Slice 99/155
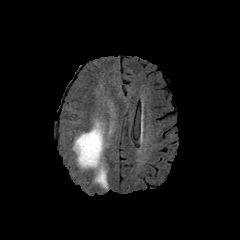
FLAIR MR.
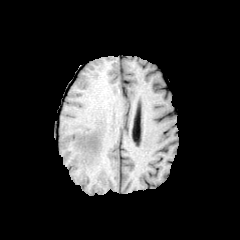
T1-weighted MR.
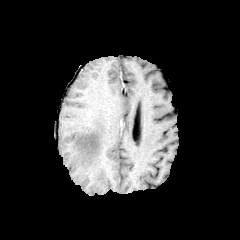
Post-contrast T1-weighted MR.
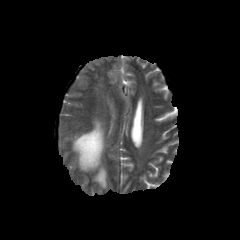
Same slice, T2-weighted MR image.
The edema is at rect(73, 119, 108, 188).